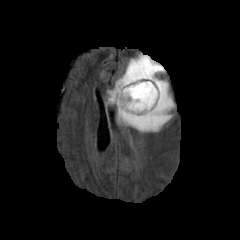
FLAIR MR.
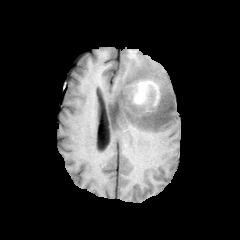
T1-weighted magnetic resonance of the same slice.
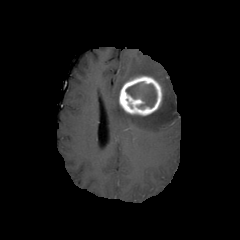
Post-contrast T1-weighted MR.
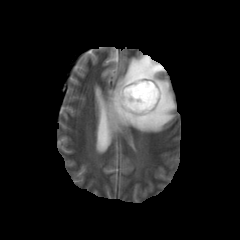
T2-weighted MR image.
Brain; 240x240
Annotated regions:
• edema: left=109, top=55, right=174, bottom=131
• enhancing tumor: left=118, top=75, right=163, bottom=115
• non-enhancing tumor core: left=134, top=96, right=164, bottom=118; left=126, top=84, right=156, bottom=107